FLAIR MRI.
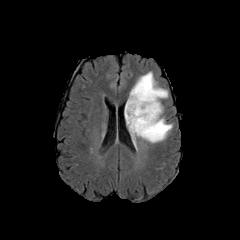
T1-weighted MR image.
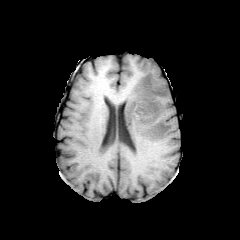
Post-contrast T1-weighted magnetic resonance.
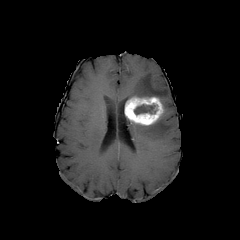
T2-weighted magnetic resonance.
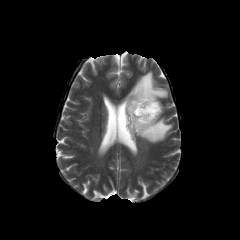
240x240 px, Brain
{"edema": ["region(129, 71, 168, 100)", "region(126, 117, 172, 149)"], "non-enhancing_tumor_core": ["region(134, 105, 155, 114)"], "enhancing_tumor": ["region(124, 95, 163, 125)"]}